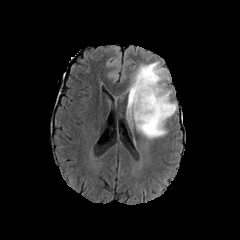
FLAIR magnetic resonance.
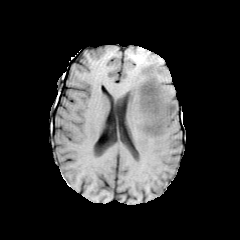
T1-weighted MR.
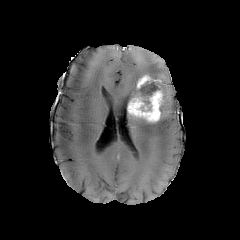
Same slice, post-contrast T1-weighted magnetic resonance.
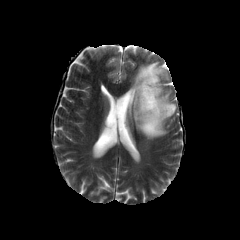
T2-weighted MR image.
Head. Image size 240x240.
<segmentation>
  <enhancing_tumor>[127, 90, 164, 122], [135, 75, 161, 88]</enhancing_tumor>
  <non-enhancing_tumor_core>[139, 82, 158, 104]</non-enhancing_tumor_core>
  <edema>[126, 61, 177, 139]</edema>
</segmentation>